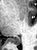 MR image. Posterior hippocampus = <box>7,37,20,44</box>.